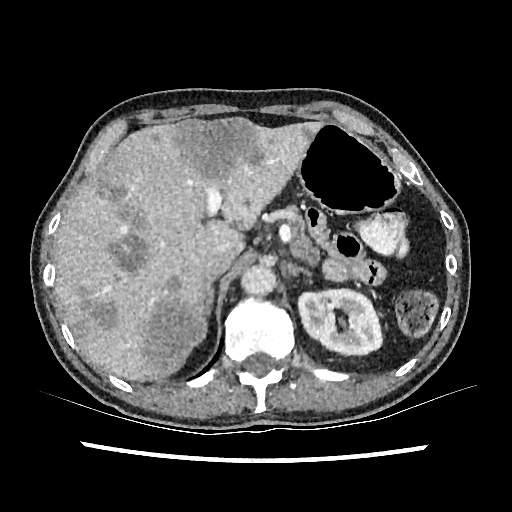 CT scan slice; Liver

{
  "kidney": [
    "<box>298,289,381,358</box>"
  ],
  "liver_lesion": [
    "<box>242,197,250,208</box>",
    "<box>110,203,149,274</box>",
    "<box>151,134,159,143</box>",
    "<box>69,290,117,341</box>",
    "<box>300,125,314,141</box>",
    "<box>171,118,265,181</box>",
    "<box>97,178,126,202</box>",
    "<box>143,277,203,373</box>"
  ],
  "liver": [
    "<box>56,122,323,377</box>"
  ]
}